CT | Slice 334/574 | 512x512 px 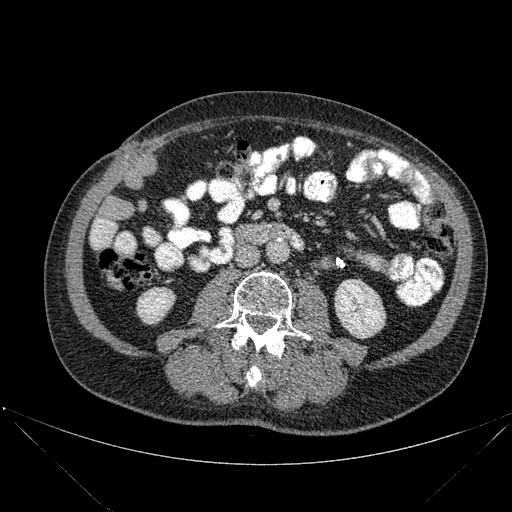 Kidney — region(335, 279, 385, 338); region(137, 287, 174, 323).
Bone — region(246, 366, 260, 386); region(216, 272, 310, 357).